Pelvis. CT slice. 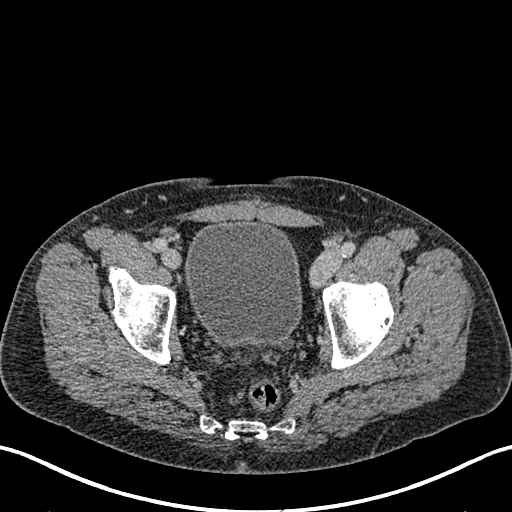 The urinary bladder is bounded by 185:218:302:347.